Abdomen; Computed tomography; Slice 80/127; Field of view 360 mm wide, 1.25 mm slice spacing 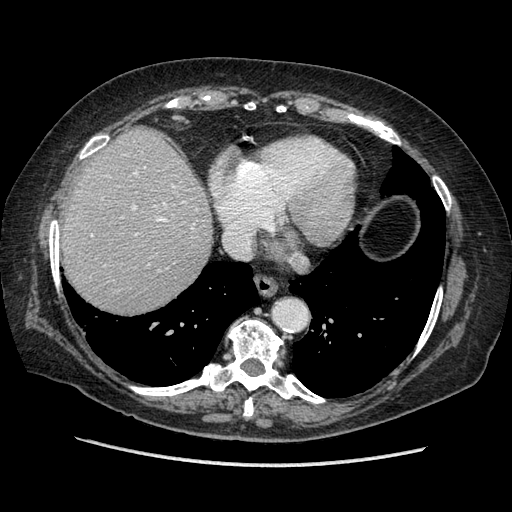
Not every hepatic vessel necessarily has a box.
2 hepatic vessel regions are bounded by x1=133 y1=206 x2=135 y2=208, x1=156 y1=217 x2=164 y2=220.